Brain; 240x240 px; Image width 240 mm
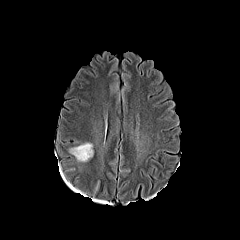
FLAIR MR image.
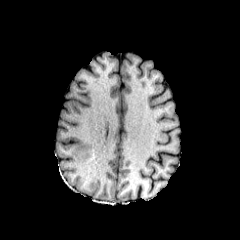
T1-weighted MR of the same slice.
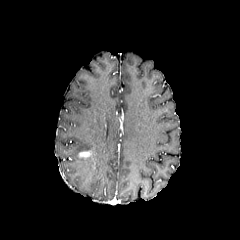
Post-contrast T1-weighted MR.
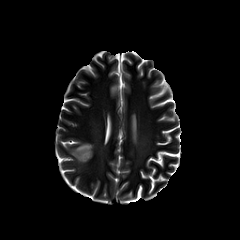
Same slice, T2-weighted magnetic resonance.
- edema: (69,142,93,162)